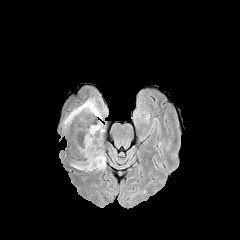
FLAIR magnetic resonance.
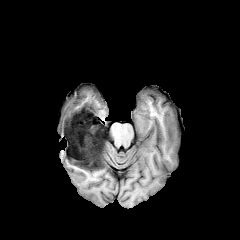
Same slice, T1-weighted MRI.
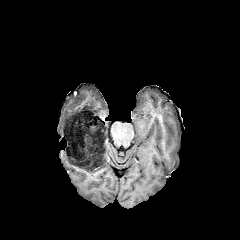
Post-contrast T1-weighted MR.
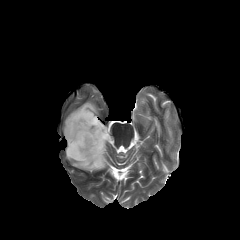
T2-weighted MRI.
Brain. 240x240.
The non-enhancing tumor core appears at (x1=65, y1=106, x2=106, y2=169). 2 edema regions are located at (x1=64, y1=99, x2=102, y2=132), (x1=94, y1=152, x2=106, y2=170).